FLAIR magnetic resonance.
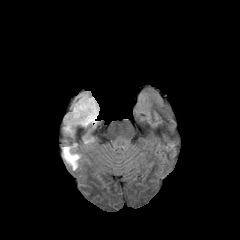
T1-weighted MRI.
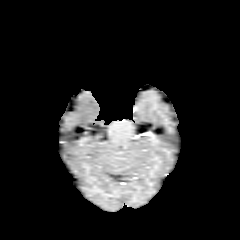
Post-contrast T1-weighted MRI.
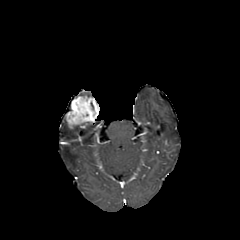
T2-weighted MRI.
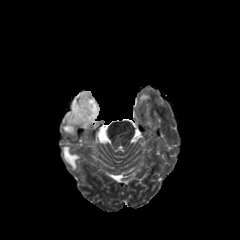
Brain, 240x240 px
Annotated regions:
* edema: bbox=[62, 143, 80, 170]; bbox=[63, 121, 72, 133]
* enhancing tumor: bbox=[65, 93, 99, 128]